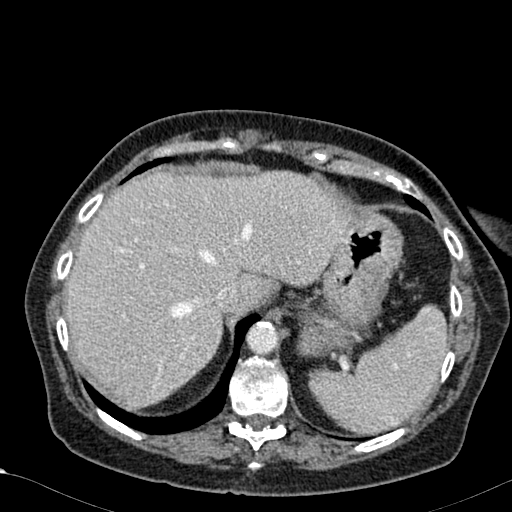
512x512, Computed tomography
- liver: 68:171:351:406